FLAIR MRI.
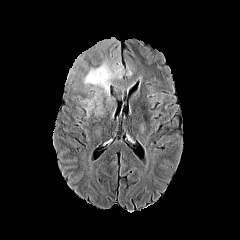
T1-weighted MRI.
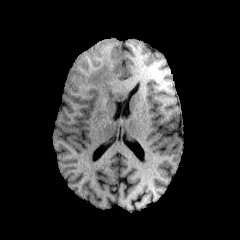
Post-contrast T1-weighted magnetic resonance.
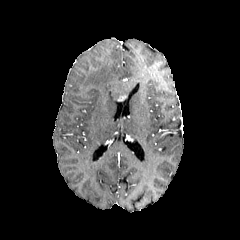
T2-weighted magnetic resonance.
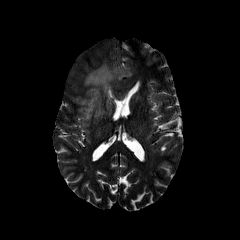
240x240 px
Edema = 80,54,132,114.